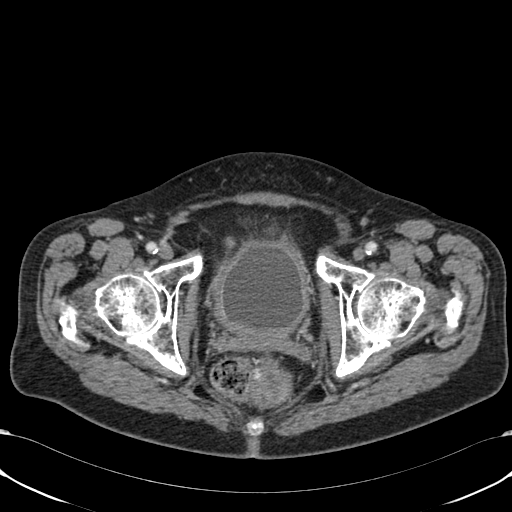

Computed tomography
<segmentation>
  <urinary_bladder>region(223, 248, 302, 331)</urinary_bladder>
</segmentation>